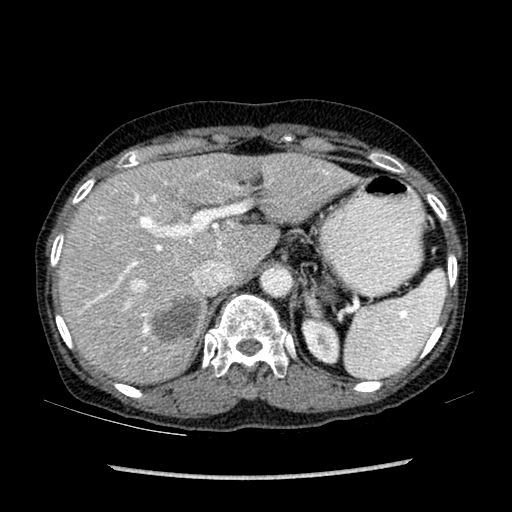 512x512 px | CT slice | Abdomen
Liver at 58:153:361:383.
Kidney at 303:321:337:361.
Liver lesion at 151:295:201:343.